CT slice | Image size 512x512 | Field of view 390x390 mm 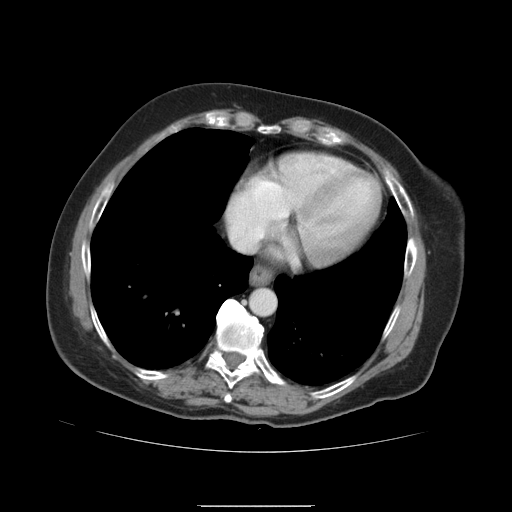

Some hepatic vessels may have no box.
hepatic_vessel:
  - <bbox>230, 222, 265, 250</bbox>